Medial temporal lobe. 37x45. Slice 19/36. Field of view 37 mm wide, 1.00 mm slice spacing. MR image.

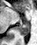

Annotated regions:
- posterior hippocampus: box=[17, 23, 29, 35]